Image size 512x512; CT image; Slice 52 of 105; Field of view 475x475 mm
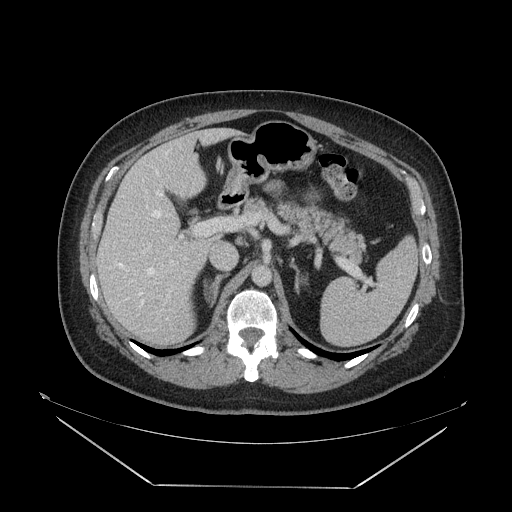

{
  "pancreas": [
    "247, 199, 363, 259"
  ]
}